38x55. Field of view 38x55 mm. MRI slice. 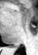

The posterior hippocampus is located at (left=13, top=46, right=18, bottom=47).